Slice 64/155 | Field of view 240x240 mm
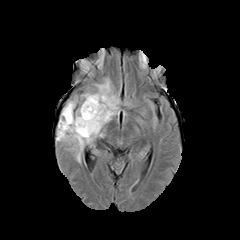
FLAIR MR.
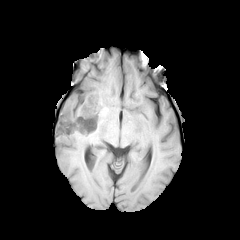
Same slice, T1-weighted MR image.
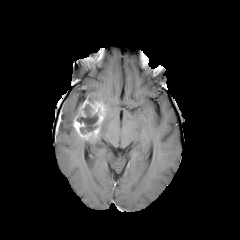
Post-contrast T1-weighted MRI of the same slice.
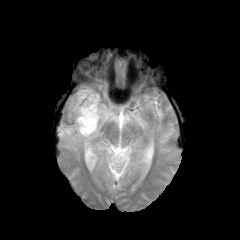
Same slice, T2-weighted MR.
• edema: bbox(57, 79, 120, 162)
• enhancing tumor: bbox(78, 98, 106, 125); bbox(73, 118, 99, 137)
• non-enhancing tumor core: bbox(77, 104, 99, 132)